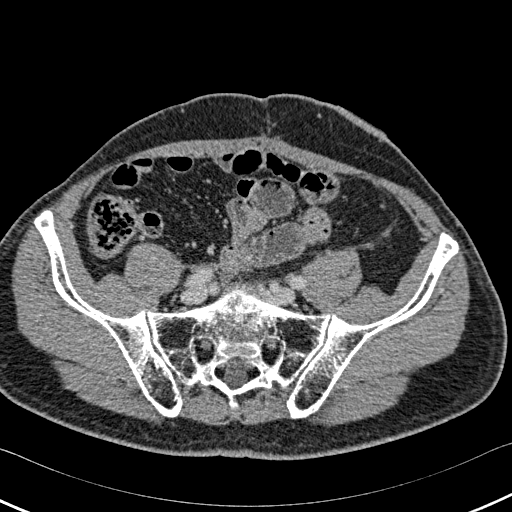 512x512 px | CT
* bone: (34,211,458,418)